CT slice; Image width 335 mm
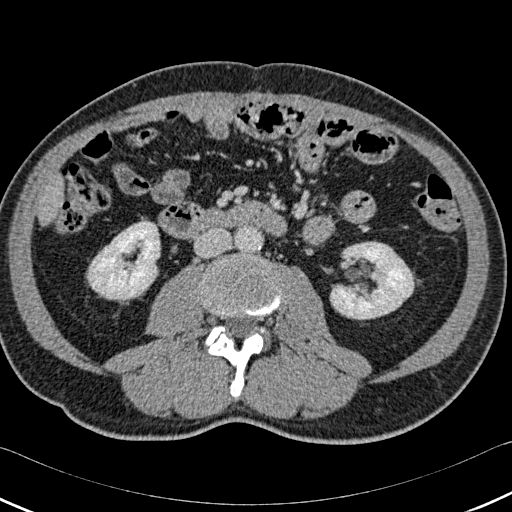 Segmented structures:
- kidney: x1=88, y1=221, x2=159, y2=299; x1=331, y1=242, x2=413, y2=318
- bone: x1=202, y1=260, x2=280, y2=315; x1=206, y1=326, x2=262, y2=397
- liver: x1=38, y1=192, x2=62, y2=224